CT slice, Slice 136 of 161, Image size 512x512

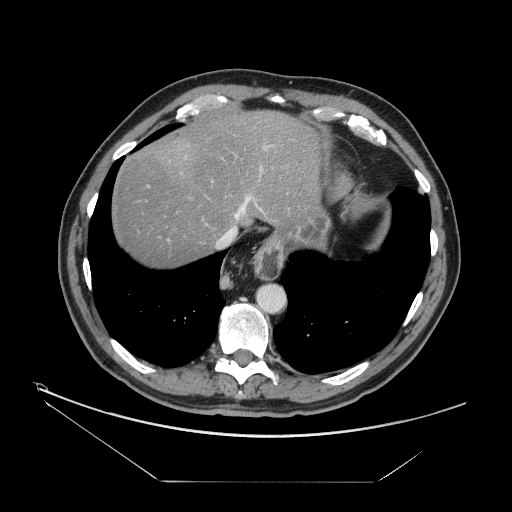 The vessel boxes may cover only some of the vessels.
Hepatic vessel = [235,214,239,218], [241,197,248,213].